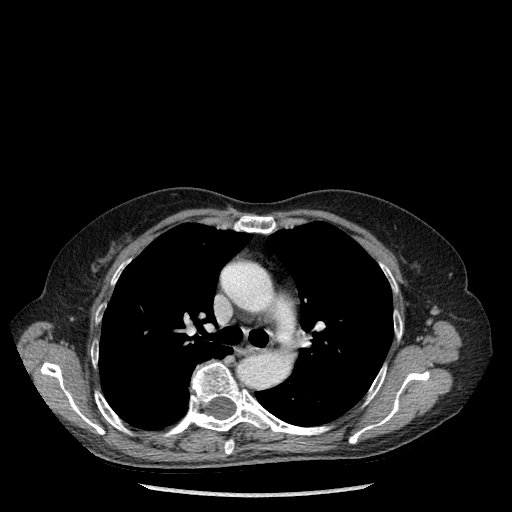

CT scan slice | 512x512
Segmented structures:
* bone: x1=234 y1=215 x2=275 y2=233, x1=365 y1=365 x2=386 y2=404, x1=380 y1=263 x2=397 y2=291, x1=349 y1=371 x2=429 y2=443, x1=91 y1=345 x2=98 y2=365, x1=95 y1=391 x2=130 y2=433, x1=224 y1=439 x2=233 y2=454, x1=95 y1=305 x2=101 y2=322, x1=40 y1=362 x2=104 y2=434, x1=111 y1=263 x2=124 y2=284, x1=394 y1=311 x2=402 y2=338, x1=162 y1=361 x2=329 y2=437
* lung: x1=99 y1=223 x2=251 y2=429, x1=256 y1=222 x2=393 y2=426, x1=249 y1=330 x2=268 y2=346